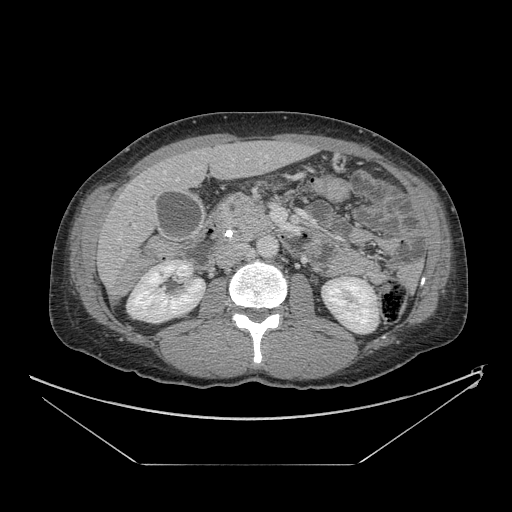
CT, Image size 512x512
The pancreas is located at {"x1": 215, "y1": 194, "x2": 275, "y2": 243}.